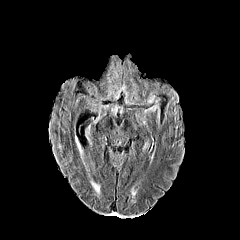
FLAIR MR image.
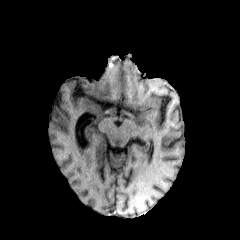
T1-weighted MR image.
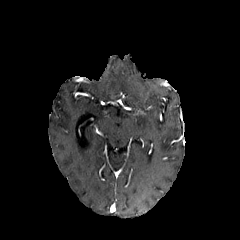
Post-contrast T1-weighted magnetic resonance.
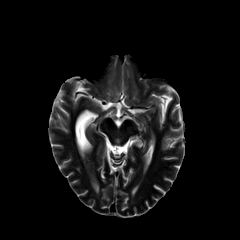
T2-weighted MR image.
Brain | Image size 240x240
Edema: box=[144, 93, 161, 117].